CT scan slice. 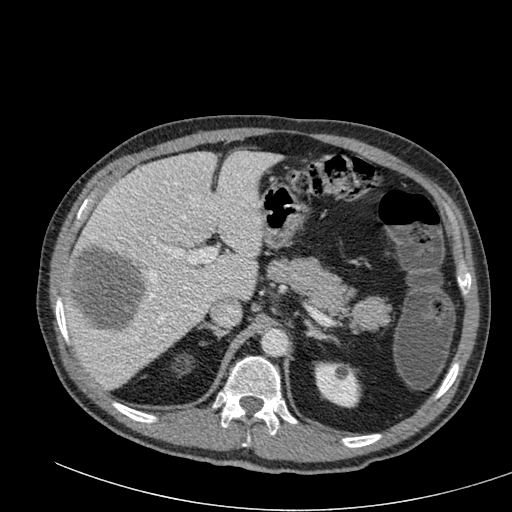 The kidney is bounded by l=316, t=364, r=357, b=406. The liver lesion is bounded by l=71, t=243, r=143, b=331. The liver lies within l=62, t=151, r=282, b=389.